Abdomen | CT | Slice index 79

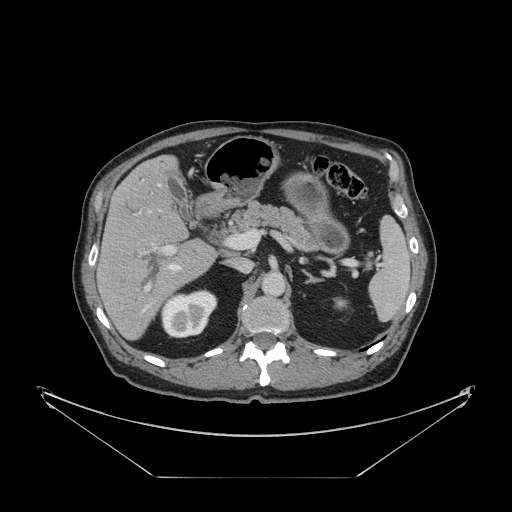 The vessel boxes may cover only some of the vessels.
{"hepatic_vessel": ["<bbox>158, 184, 160, 186</bbox>", "<bbox>153, 245, 175, 255</bbox>", "<bbox>139, 212, 140, 214</bbox>", "<bbox>145, 284, 149, 290</bbox>", "<bbox>227, 230, 259, 248</bbox>", "<bbox>148, 210, 150, 212</bbox>", "<bbox>142, 306, 148, 311</bbox>", "<bbox>168, 264, 179, 270</bbox>"]}